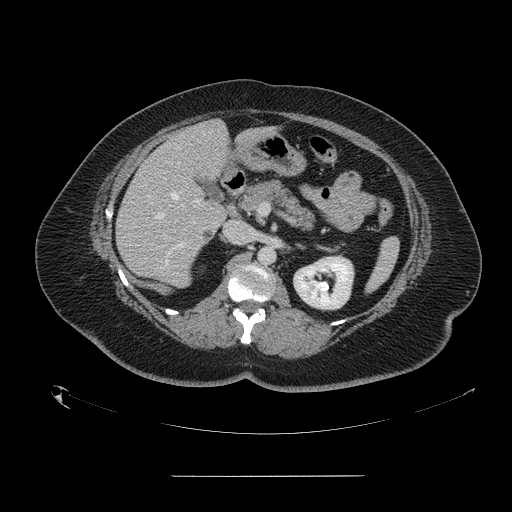
Image size 512x512. CT scan slice.

Spleen at 368,238,399,290.